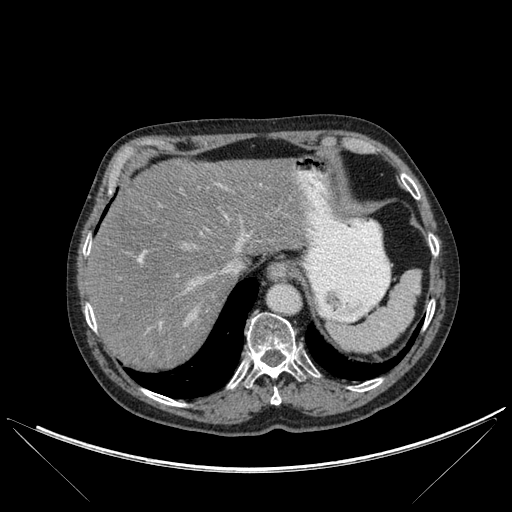

CT, 512x512
Liver = [87,158,306,370].
Bone = [85,304,96,330], [83,238,91,255], [349,378,382,391], [247,313,319,384], [271,387,280,404], [142,389,184,406], [429,234,438,255], [228,363,247,388], [424,300,434,328], [401,173,419,198].
Lung = [126,278,257,398], [305,322,421,380].